FLAIR MRI.
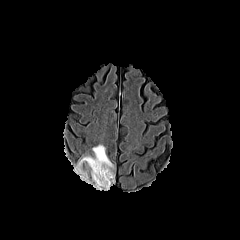
T1-weighted MR image.
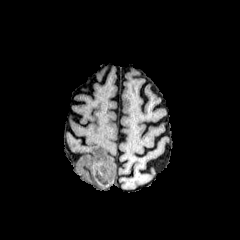
Post-contrast T1-weighted MR image.
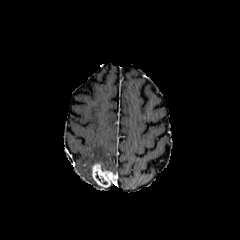
T2-weighted MR image.
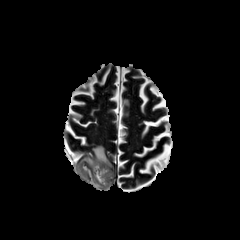
Head
The enhancing tumor appears at {"x1": 90, "y1": 162, "x2": 115, "y2": 188}. The edema appears at {"x1": 78, "y1": 145, "x2": 113, "y2": 169}.